Head
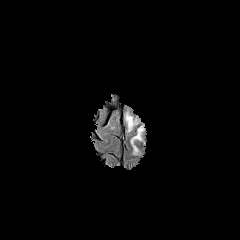
FLAIR magnetic resonance.
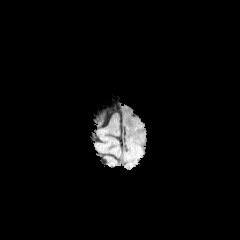
T1-weighted MR.
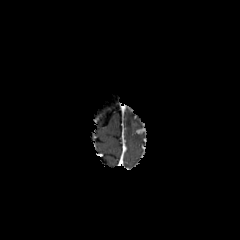
Same slice, post-contrast T1-weighted MRI.
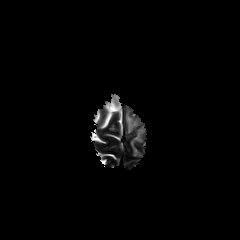
Same slice, T2-weighted magnetic resonance.
Edema: (left=125, top=112, right=139, bottom=133), (left=130, top=134, right=141, bottom=156).